CT | Image width 358 mm | Slice 75 of 161 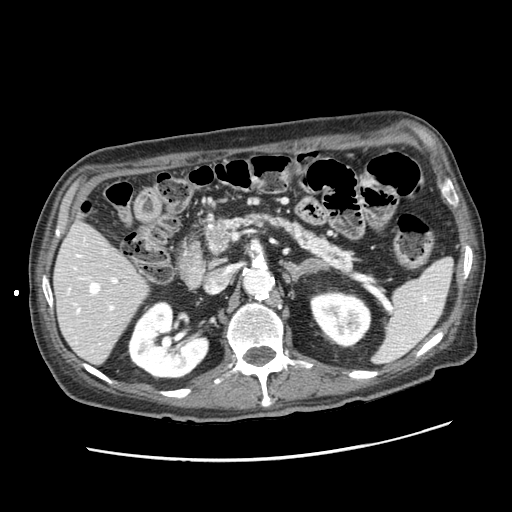

pancreatic tumor: [x1=213, y1=224, x2=229, y2=246] | pancreas: [x1=207, y1=214, x2=352, y2=270]